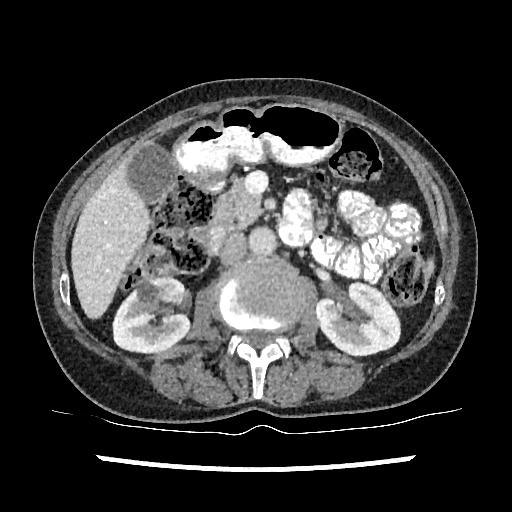

Computed tomography
Annotated regions:
• liver: 72 156 149 318
• kidney: 316 284 400 354, 114 278 190 352